CT image
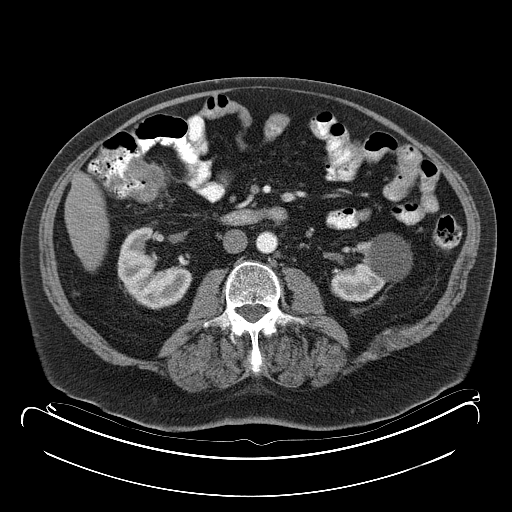 Colon tumor: [x1=128, y1=158, x2=164, y2=200].